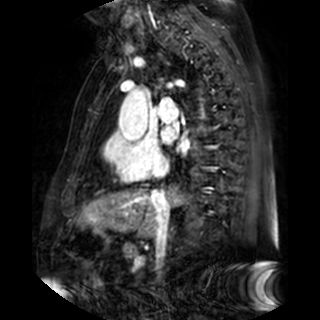
Magnetic resonance. Image size 320x320. 2 left atrium regions are located at bbox(178, 142, 189, 151); bbox(162, 126, 174, 142).